FLAIR MRI.
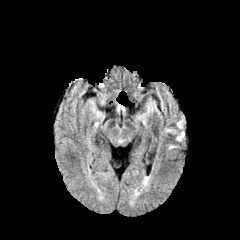
T1-weighted magnetic resonance.
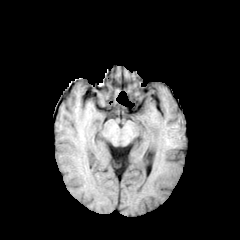
Post-contrast T1-weighted MRI.
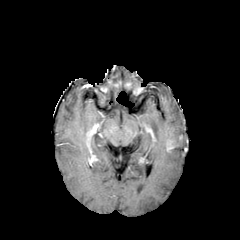
T2-weighted MRI.
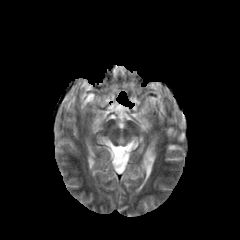
Brain
Edema at [164,128,177,135].